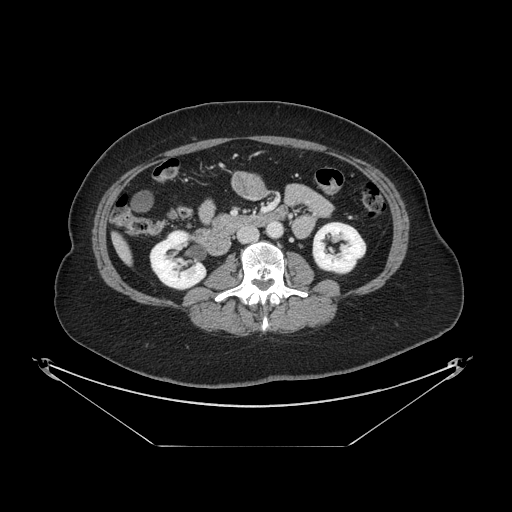 CT.
Pancreas — bbox=[213, 214, 232, 228].